FLAIR MR.
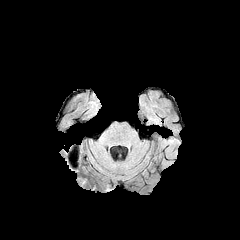
T1-weighted MR.
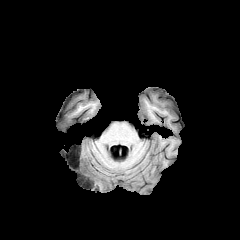
Post-contrast T1-weighted magnetic resonance.
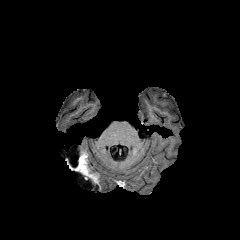
T2-weighted MRI.
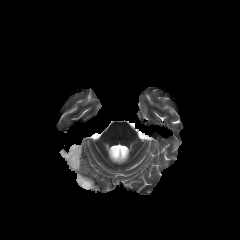
Head
edema: box(86, 160, 98, 180) | non-enhancing tumor core: box(78, 154, 87, 167) | enhancing tumor: box(78, 159, 89, 173)